512x512 px; Slice 494 of 771; Liver; CT image

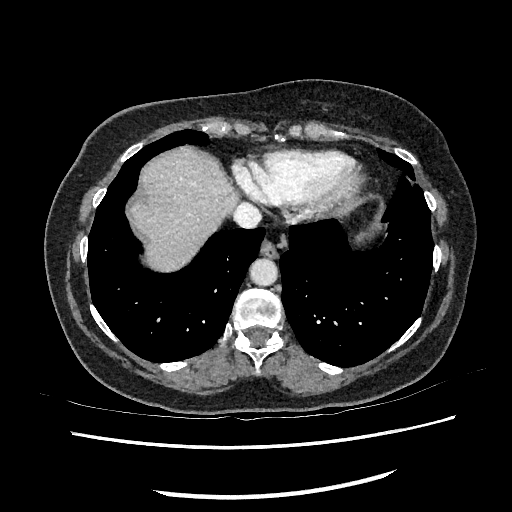
liver:
  - box=[133, 148, 233, 270]